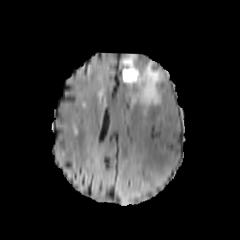
FLAIR MR image.
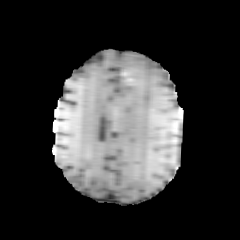
T1-weighted MRI.
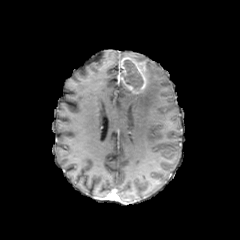
Post-contrast T1-weighted MR image.
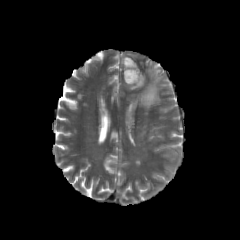
T2-weighted MR image of the same slice.
Brain
Non-enhancing tumor core = bbox(122, 60, 143, 91).
Enhancing tumor = bbox(121, 57, 147, 93).
Edema = bbox(127, 60, 163, 108).